CT image. Image size 512x512. Slice 330/811.

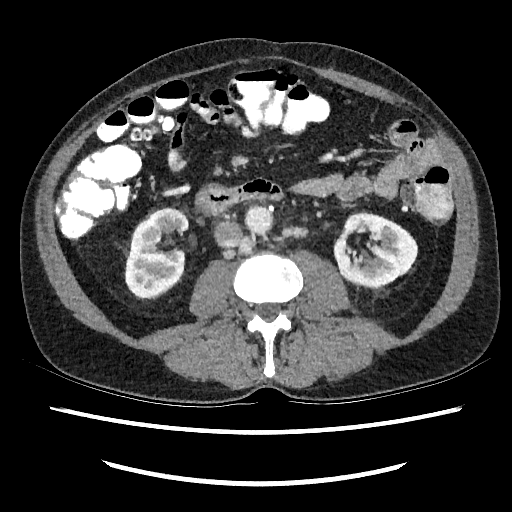 kidney:
  - (335, 214, 416, 286)
  - (126, 209, 187, 297)